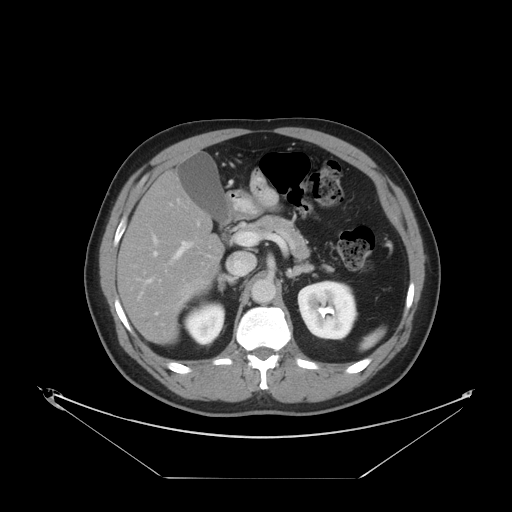
512x512 px; Abdomen; Computed tomography
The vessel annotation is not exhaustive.
{"hepatic_vessel": ["155:312:157:314", "173:241:188:258", "153:236:156:241", "153:252:156:255", "147:279:152:282"], "liver_tumor": ["183:278:212:296"]}